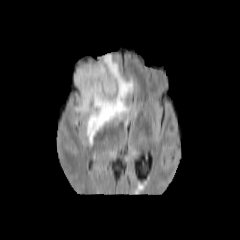
FLAIR magnetic resonance.
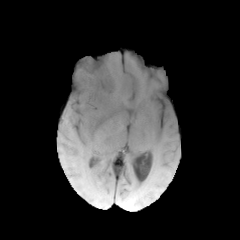
T1-weighted MRI.
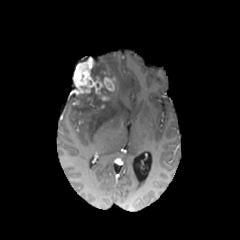
Post-contrast T1-weighted MR.
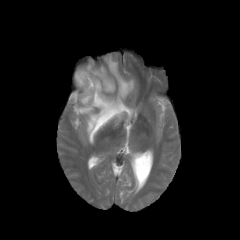
T2-weighted MR.
Head
<segmentation>
  <non-enhancing_tumor_core>{"x1": 91, "y1": 58, "x2": 114, "y2": 81}, {"x1": 101, "y1": 80, "x2": 117, "y2": 97}, {"x1": 70, "y1": 88, "x2": 107, "y2": 112}</non-enhancing_tumor_core>
  <enhancing_tumor>{"x1": 73, "y1": 57, "x2": 115, "y2": 101}</enhancing_tumor>
  <edema>{"x1": 73, "y1": 54, "x2": 133, "y2": 143}</edema>
</segmentation>